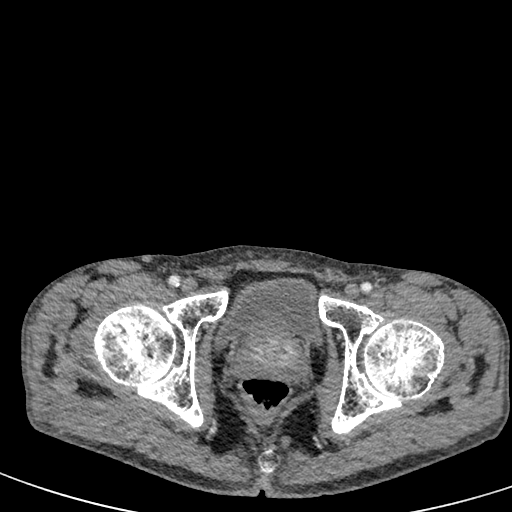 Lower abdomen | CT image
{
  "urinary_bladder": [
    "(x1=213, y1=279, x2=325, y2=350)"
  ]
}